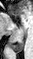

33x59 px, MRI slice
Posterior hippocampus: bounding box box=[10, 38, 24, 53].